FLAIR MR image.
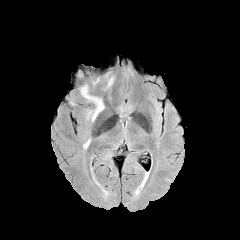
T1-weighted magnetic resonance.
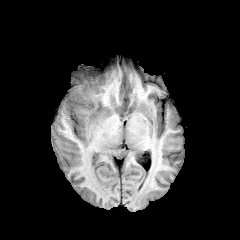
Post-contrast T1-weighted MR image.
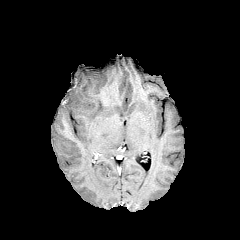
T2-weighted MRI.
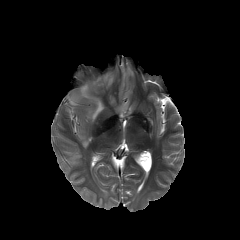
<segmentation>
  <edema>rect(80, 73, 114, 121)</edema>
</segmentation>